FLAIR MR image.
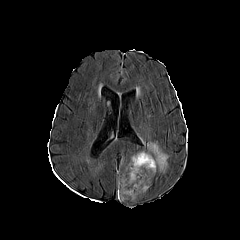
T1-weighted MR.
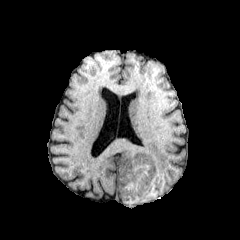
Post-contrast T1-weighted MR.
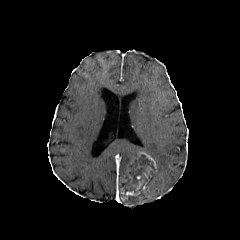
T2-weighted magnetic resonance.
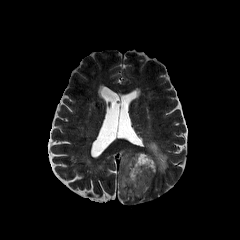
Brain
3 enhancing tumor regions are bounded by [134,151,157,173], [136,167,152,181], [119,158,149,200]. The edema is located at [139,137,169,173]. The non-enhancing tumor core is at [120,155,154,191].